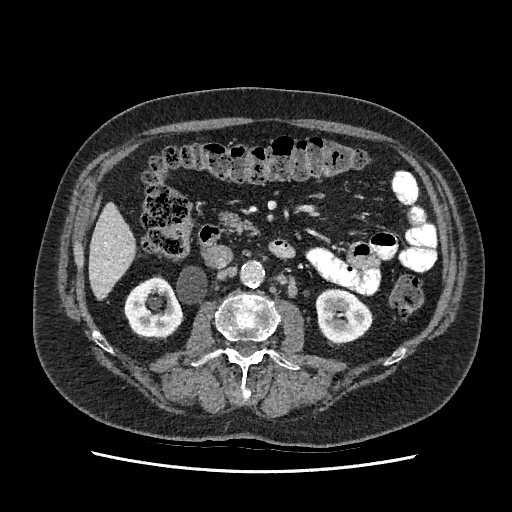

CT, 512x512

2 kidney regions are located at x1=125, y1=278, x2=181, y2=336; x1=316, y1=290, x2=371, y2=341. The liver is at x1=90, y1=203, x2=135, y2=298.